Abdomen; Slice 33/47; CT image
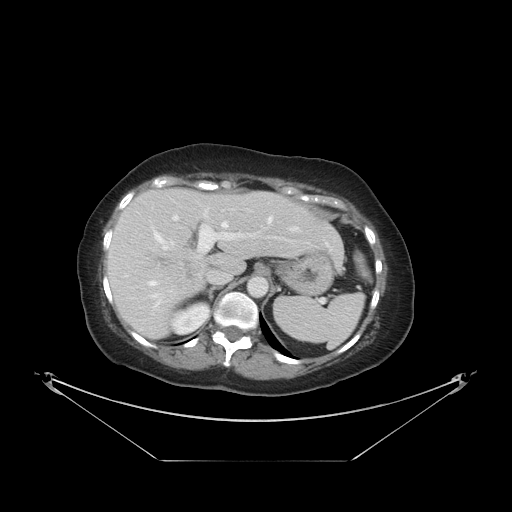
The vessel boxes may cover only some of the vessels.
Hepatic vessel — (left=292, top=228, right=298, bottom=230), (left=150, top=281, right=155, bottom=285), (left=269, top=217, right=271, bottom=221), (left=249, top=234, right=254, bottom=235), (left=269, top=236, right=292, bottom=242), (left=173, top=216, right=178, bottom=220), (left=163, top=246, right=166, bottom=249), (left=210, top=271, right=230, bottom=283), (left=244, top=264, right=245, bottom=268), (left=154, top=230, right=163, bottom=242), (left=157, top=301, right=162, bottom=305), (left=189, top=223, right=244, bottom=258), (left=213, top=261, right=228, bottom=262), (left=326, top=243, right=328, bottom=245), (left=204, top=210, right=207, bottom=215).
Liver tumor — (left=179, top=258, right=201, bottom=289), (left=157, top=255, right=177, bottom=271).